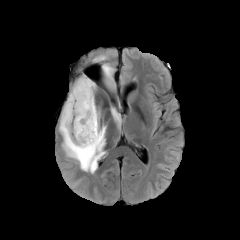
FLAIR MR image.
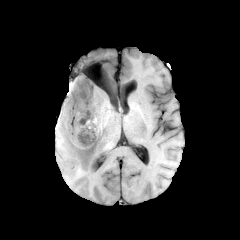
T1-weighted MR image of the same slice.
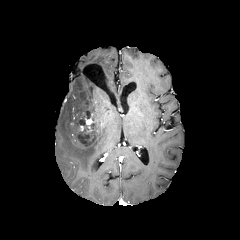
Same slice, post-contrast T1-weighted MR image.
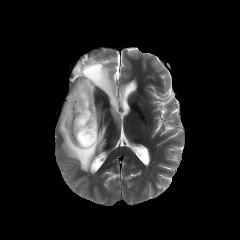
T2-weighted MRI of the same slice.
Brain.
3 edema regions are located at [x1=111, y1=107, x2=121, y2=123], [x1=59, y1=74, x2=106, y2=173], [x1=94, y1=57, x2=115, y2=90]. The non-enhancing tumor core lies within [x1=78, y1=111, x2=94, y2=145]. The enhancing tumor appears at [x1=85, y1=114, x2=93, y2=128].